MRI, Medial temporal lobe

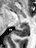 <segmentation>
  <posterior_hippocampus>rect(15, 23, 29, 36)</posterior_hippocampus>
</segmentation>